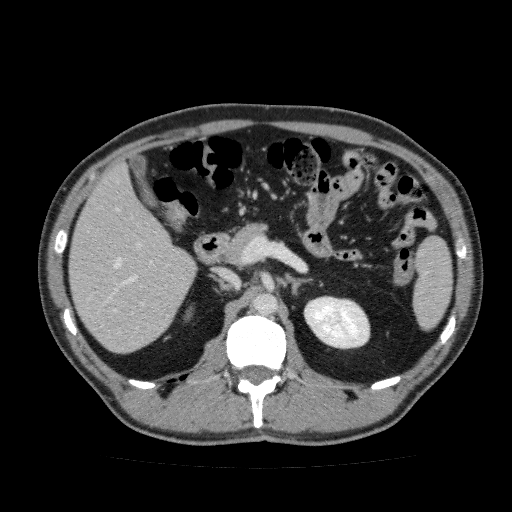 CT, 512x512 px, Liver
Segmented structures:
• kidney: <bbox>305, 297, 369, 347</bbox>
• liver: <bbox>68, 161, 195, 354</bbox>